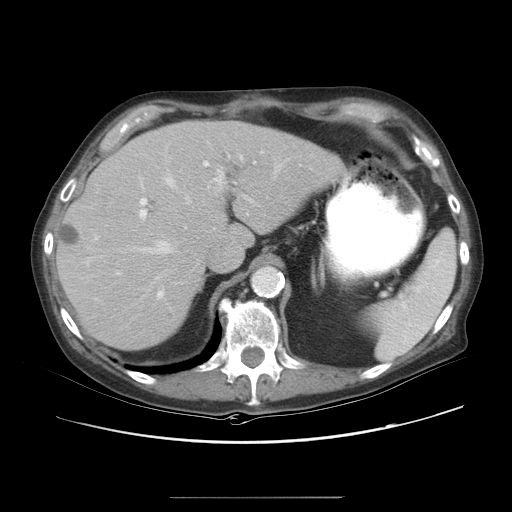

512x512; Abdomen; Computed tomography
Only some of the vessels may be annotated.
Hepatic vessel at left=156, top=277, right=160, bottom=278; left=253, top=162, right=255, bottom=163; left=93, top=235, right=99, bottom=240; left=238, top=154, right=243, bottom=160; left=186, top=197, right=189, bottom=203; left=138, top=241, right=172, bottom=253; left=139, top=197, right=146, bottom=209; left=164, top=174, right=176, bottom=188; left=211, top=168, right=224, bottom=190; left=276, top=165, right=280, bottom=171.
Liver tumor at left=61, top=224, right=77, bottom=242.